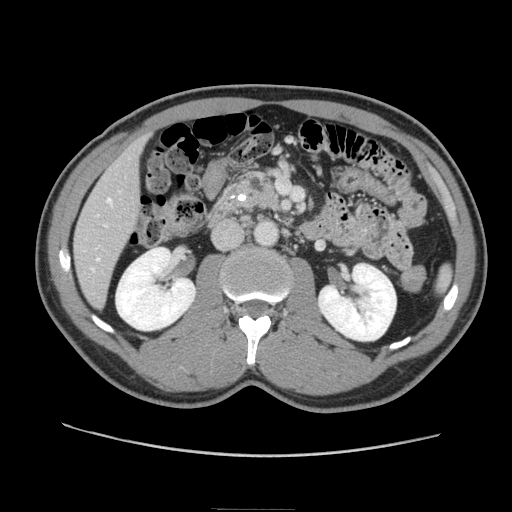

Computed tomography
<segmentation>
  <pancreatic_tumor>left=241, top=186, right=280, bottom=209</pancreatic_tumor>
  <pancreas>left=232, top=170, right=280, bottom=211</pancreas>
</segmentation>